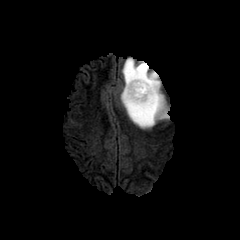
FLAIR MR.
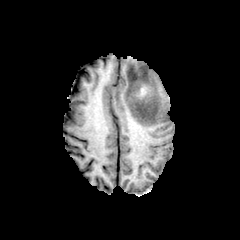
T1-weighted MRI.
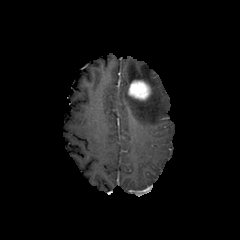
Same slice, post-contrast T1-weighted MR image.
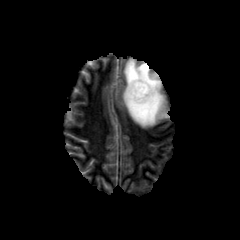
T2-weighted MR image of the same slice.
Brain. 240x240 px.
Edema: bounding box rect(121, 58, 168, 128).
Non-enhancing tumor core: bounding box rect(126, 78, 151, 103).
Enhancing tumor: bounding box rect(128, 80, 149, 99).